Slice 17/33, MR, Medial temporal lobe

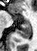
The posterior hippocampus lies within bbox=[17, 23, 30, 37]. The anterior hippocampus is at bbox=[13, 14, 17, 19].